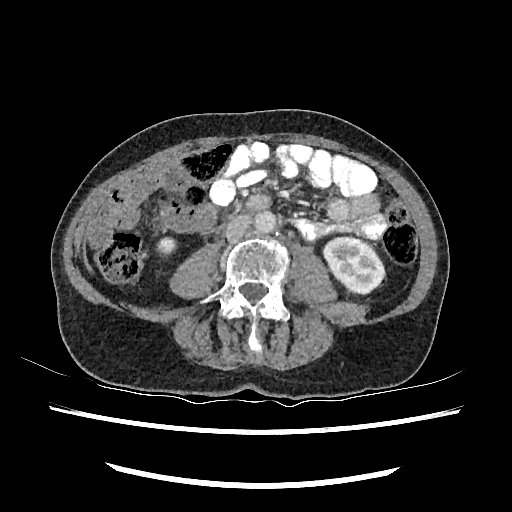 CT image.
Kidney: left=324, top=238, right=383, bottom=293; left=161, top=240, right=172, bottom=248.